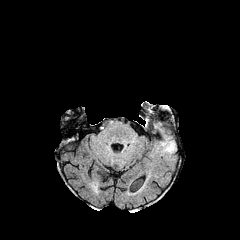
FLAIR MR image.
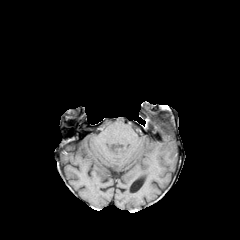
T1-weighted MRI.
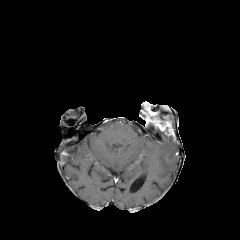
Same slice, post-contrast T1-weighted magnetic resonance.
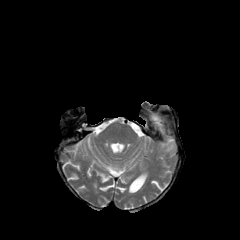
T2-weighted MR image.
Head, Image size 240x240
Segmented structures:
* non-enhancing tumor core: l=144, t=110, r=157, b=125
* enhancing tumor: l=154, t=120, r=164, b=129
* edema: l=160, t=135, r=175, b=153